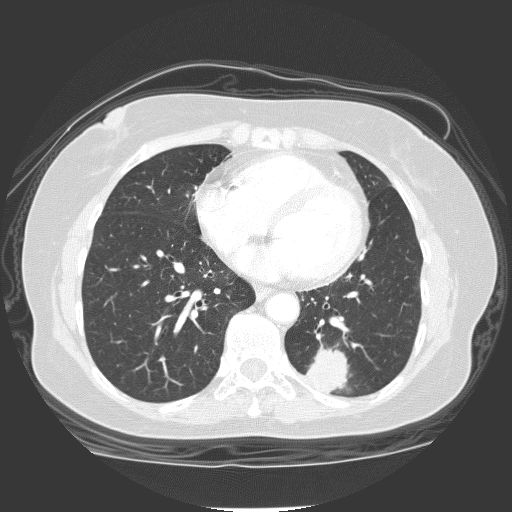

CT scan slice | Lung
Segmented structures:
- lung tumor: 306, 349, 351, 390